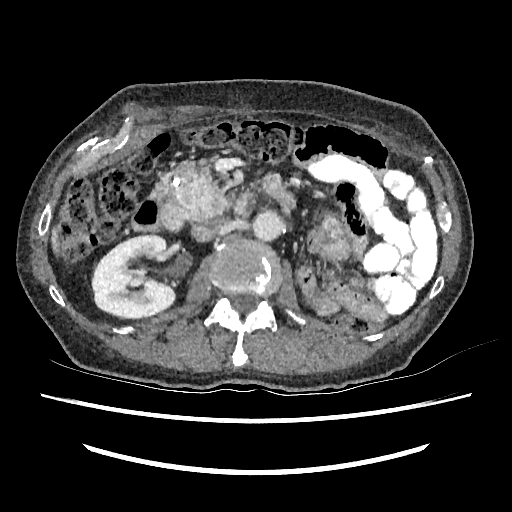 CT slice
Annotated regions:
* liver: {"x1": 51, "y1": 227, "x2": 58, "y2": 251}
* kidney: {"x1": 92, "y1": 236, "x2": 174, "y2": 317}